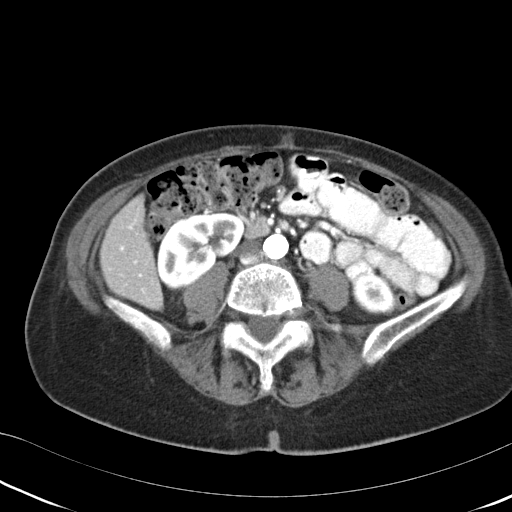
CT scan slice
Segmented structures:
• pancreas: (251,219,264,236)